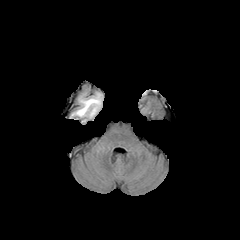
FLAIR MR image.
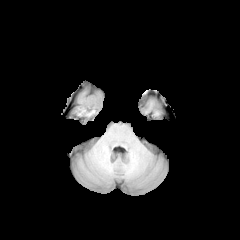
T1-weighted magnetic resonance of the same slice.
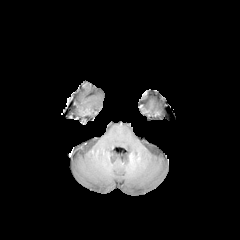
Same slice, post-contrast T1-weighted MR.
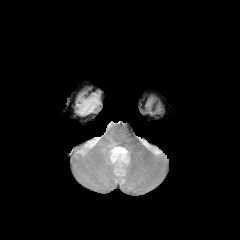
T2-weighted MRI.
Head
Segmented structures:
- edema: (left=76, top=93, right=101, bottom=117)